FLAIR MRI.
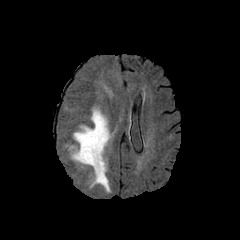
T1-weighted magnetic resonance.
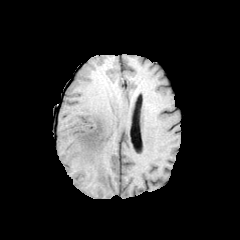
Post-contrast T1-weighted MRI.
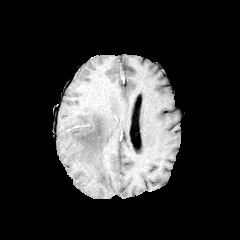
T2-weighted MR image.
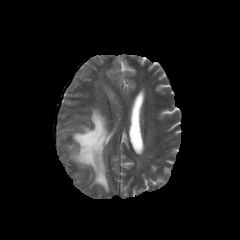
Head | Image size 240x240
Findings:
- edema: (left=65, top=107, right=112, bottom=192)